Slice 14 of 27; Hippocampus; MR image
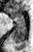 The posterior hippocampus is located at <bbox>13, 22, 25, 43</bbox>. The anterior hippocampus appears at <bbox>9, 9, 24, 21</bbox>.